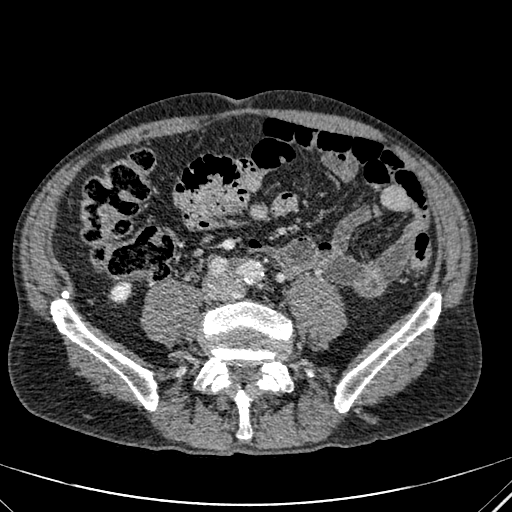
Abdomen | 512x512 | CT scan slice
kidney:
  - (left=112, top=284, right=129, bottom=300)